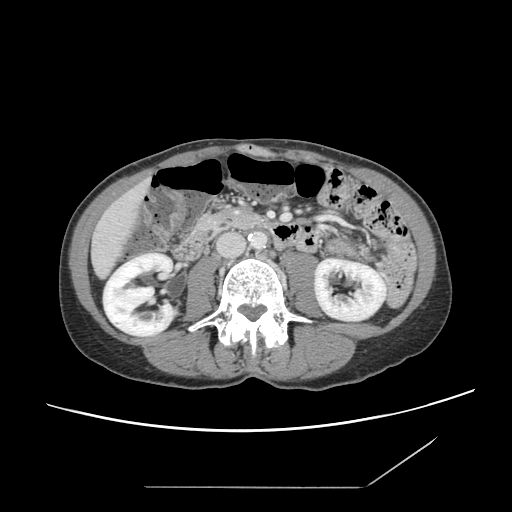

CT image

Pancreas = box=[195, 207, 270, 241].